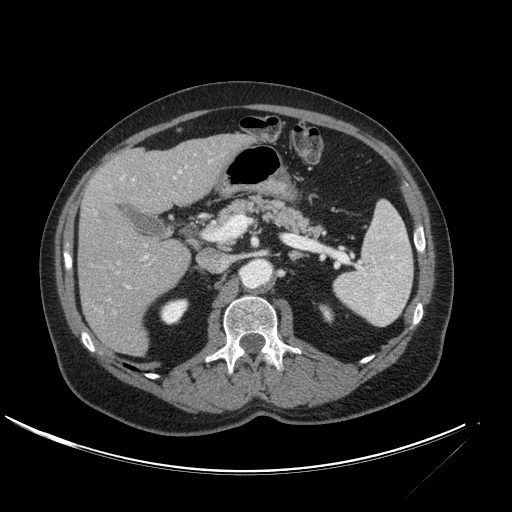
Computed tomography

The hepatic lesion appears at (96, 209, 110, 220). The liver lies within (78, 134, 254, 356). The kidney appears at (162, 301, 186, 322).